CT slice, Image width 409 mm, 512x512 px, Liver 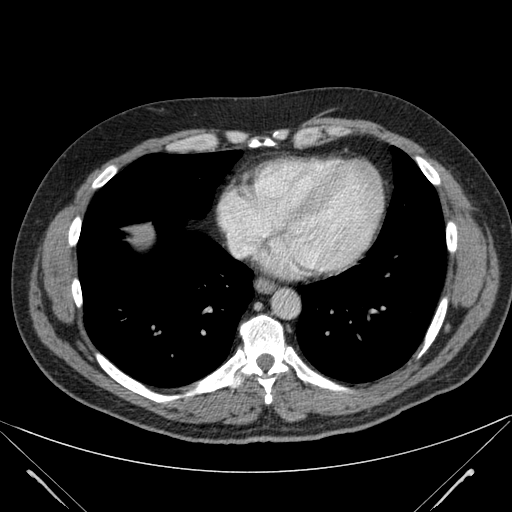

Liver — box(132, 225, 153, 241).